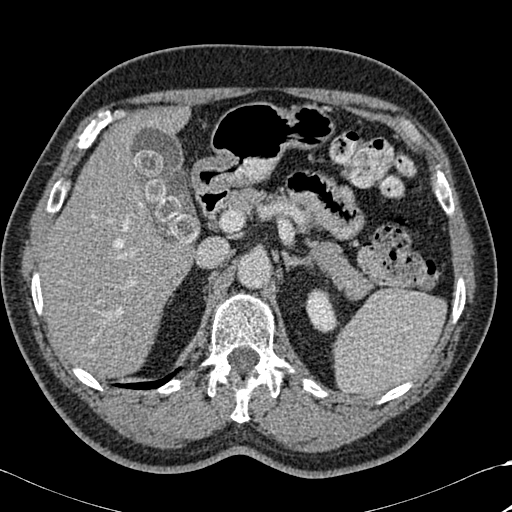
Image size 512x512. Computed tomography. Liver.

Lung at bbox(114, 367, 181, 389).
Bone at bbox(78, 121, 105, 148); bbox(453, 279, 464, 320); bbox(32, 274, 42, 312); bbox(47, 181, 65, 211); bbox(303, 380, 326, 396); bbox(203, 294, 293, 422); bbox(380, 383, 410, 402); bbox(158, 380, 180, 393); bbox(436, 172, 453, 213); bbox(74, 368, 101, 389).
Liver at bbox(130, 106, 190, 135); bbox(39, 126, 191, 378).
Kidney at bbox(307, 292, 334, 330).